512x512 px | Slice 363 of 671 | CT image

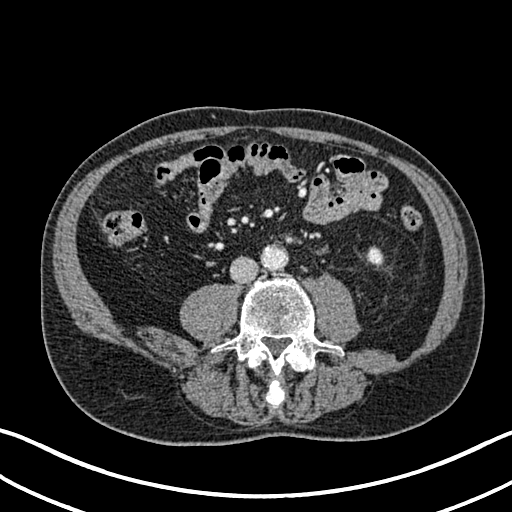

Kidney: [368,248,381,263].